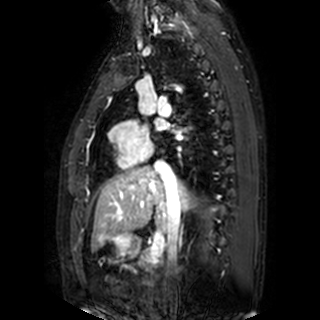

Magnetic resonance | Heart
left atrium: region(156, 120, 167, 129)